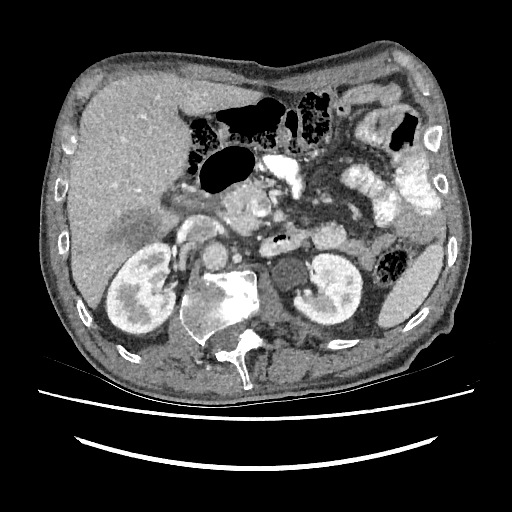
CT
The focal liver lesion appears at <bbox>106, 210, 161, 249</bbox>. The liver is at <bbox>68, 73, 261, 307</bbox>. 2 kidney regions are bounded by <bbox>107, 243, 175, 332</bbox>, <bbox>294, 254, 361, 323</bbox>.